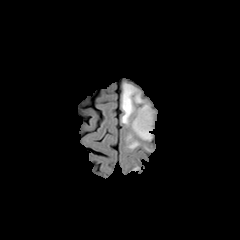
FLAIR magnetic resonance.
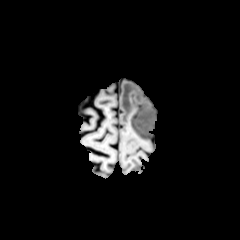
Same slice, T1-weighted magnetic resonance.
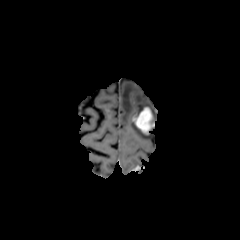
Post-contrast T1-weighted MR of the same slice.
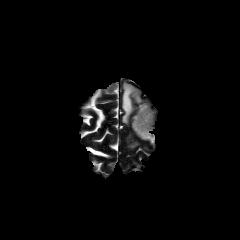
T2-weighted MR image.
240x240 px
Findings:
• edema: [132, 122, 152, 140], [121, 82, 148, 124], [129, 142, 138, 148]
• enhancing tumor: [131, 107, 154, 134]